Slice index 78. CT scan slice. Abdomen.
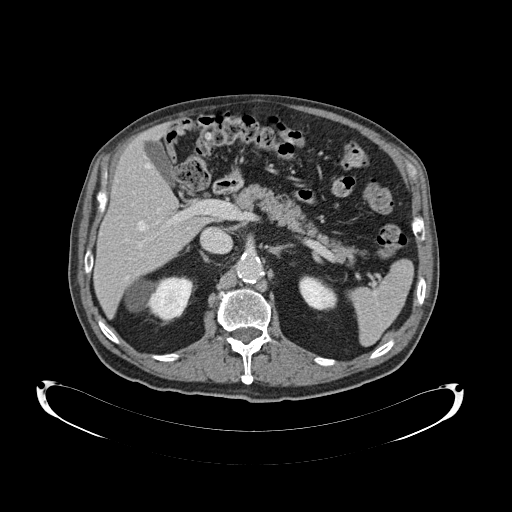
pancreas: 235:184:362:263